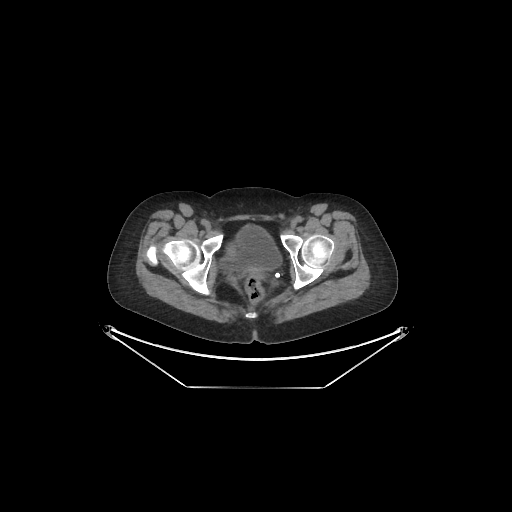

CT; Lower abdomen
The urinary bladder lies within bbox=[221, 224, 281, 273].